CT scan slice. 512x512 px. Abdomen. Field of view 464x464 mm. 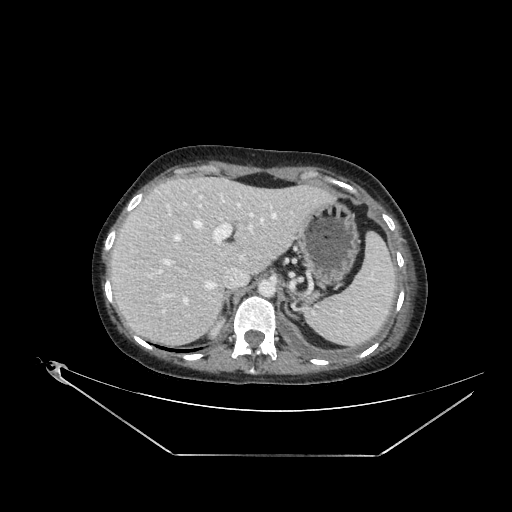

<segmentation>
  <liver><bbox>113, 180, 322, 340</bbox></liver>
</segmentation>